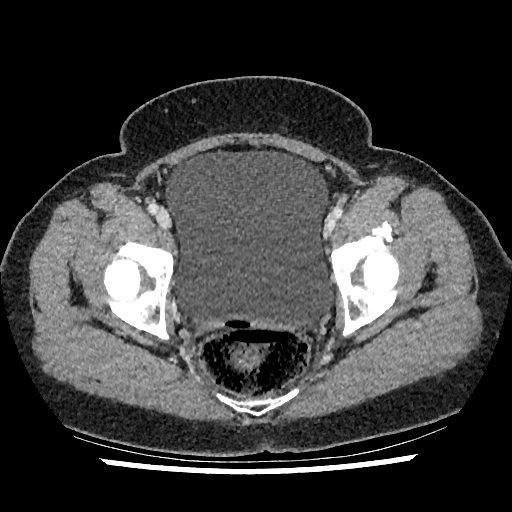 512x512 px, Computed tomography
<segmentation>
  <urinary_bladder>rect(165, 151, 334, 330)</urinary_bladder>
</segmentation>